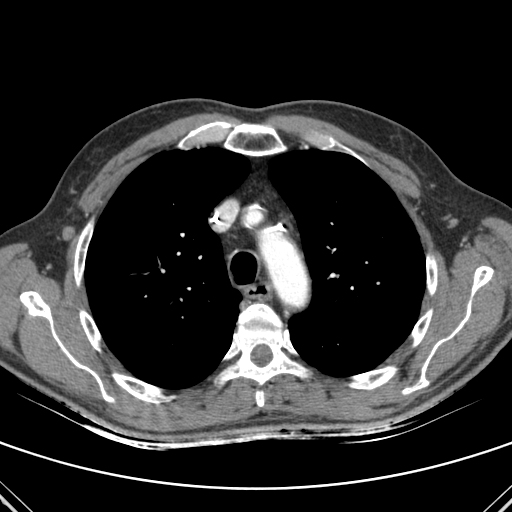

CT
Lung = rect(269, 149, 425, 376); rect(85, 147, 250, 388).
Bone = rect(74, 221, 92, 285); rect(325, 138, 359, 158); rect(178, 121, 285, 155); rect(411, 309, 432, 346); rect(471, 266, 493, 296); rect(402, 300, 471, 394); rect(349, 366, 396, 389); rect(20, 291, 114, 402); rect(112, 373, 164, 402); rect(426, 255, 437, 294); rect(219, 303, 307, 406); rect(79, 310, 100, 351).